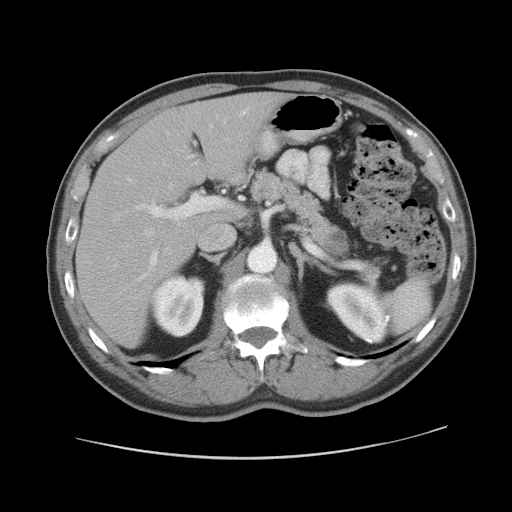
CT scan slice.
pancreas: (left=248, top=167, right=352, bottom=261) | pancreatic tumor: (left=326, top=232, right=346, bottom=254)